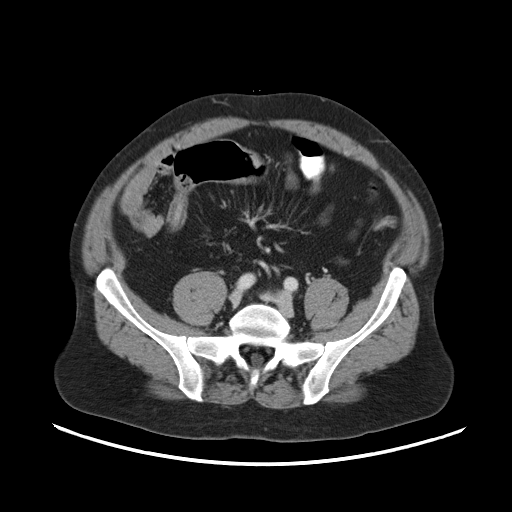

Computed tomography
<segmentation>
  <colon_tumor>[x1=251, y1=155, x2=261, y2=168]</colon_tumor>
</segmentation>